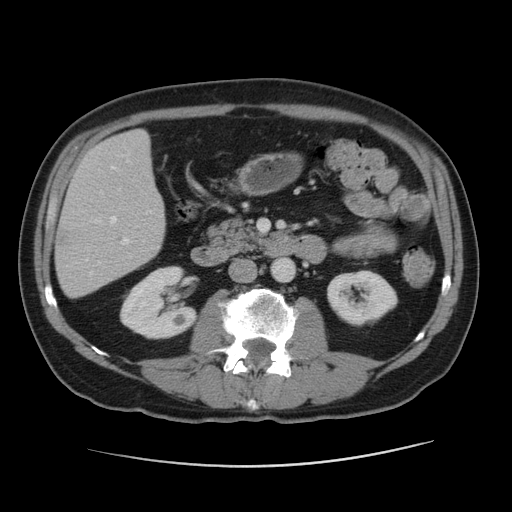
CT slice. {
  "liver": [
    "(55, 136, 161, 294)"
  ],
  "liver_lesion": [
    "(56, 232, 71, 247)"
  ],
  "kidney": [
    "(327, 270, 397, 325)",
    "(122, 267, 195, 337)"
  ]
}